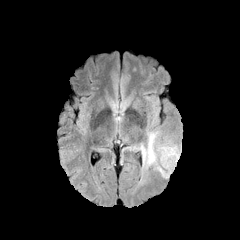
FLAIR magnetic resonance.
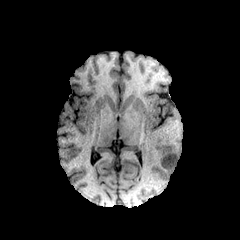
T1-weighted MR of the same slice.
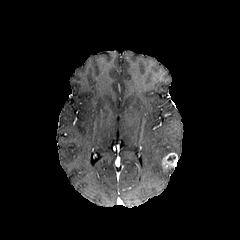
Same slice, post-contrast T1-weighted MR image.
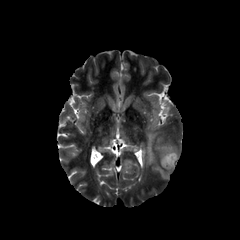
T2-weighted MRI.
Brain, 240x240
3 edema regions are located at [x1=141, y1=132, x2=157, y2=168], [x1=160, y1=146, x2=175, y2=157], [x1=157, y1=167, x2=172, y2=179]. The enhancing tumor is located at [x1=161, y1=152, x2=178, y2=169].